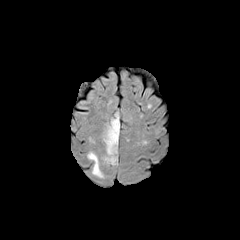
FLAIR MR.
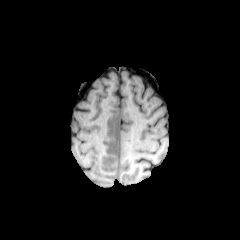
Same slice, T1-weighted MR.
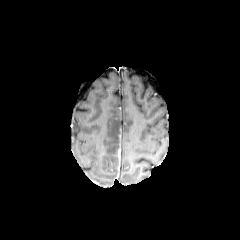
Post-contrast T1-weighted MRI.
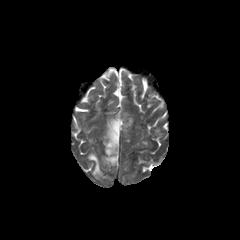
T2-weighted MR image.
Image size 240x240 | Brain
Non-enhancing tumor core: bounding box (x1=112, y1=148, x2=118, y2=161).
Edema: bounding box (x1=87, y1=152, x2=103, y2=177), (x1=102, y1=113, x2=119, y2=165).